FLAIR MR image.
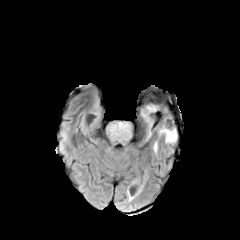
T1-weighted MR.
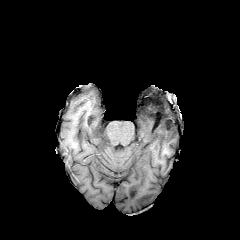
Post-contrast T1-weighted MR image.
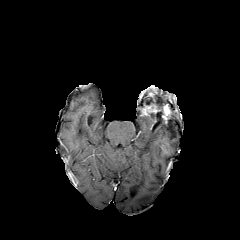
T2-weighted MR.
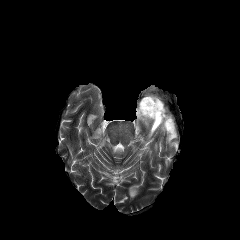
Brain
edema:
  - <box>153,118,176,143</box>
  - <box>146,119,153,140</box>
  - <box>153,142,159,153</box>
enhancing_tumor:
  - <box>141,104,169,121</box>